Image size 240x240 | Slice index 122 | Field of view 240x240 mm
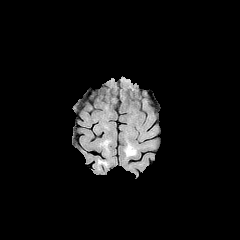
FLAIR MRI.
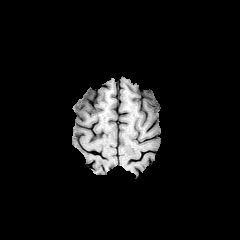
T1-weighted MR image.
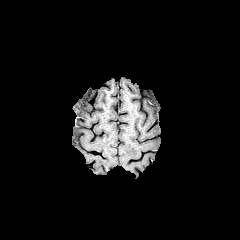
Post-contrast T1-weighted magnetic resonance.
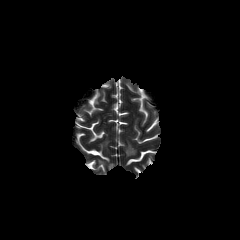
T2-weighted MRI.
Segmented structures:
- edema: box(96, 158, 105, 169)